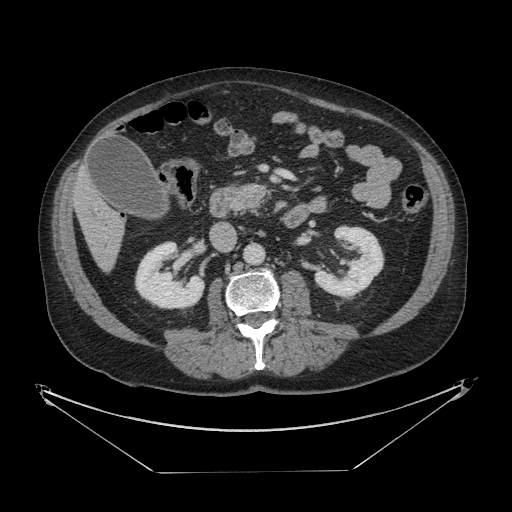

CT image. Pancreas: [x1=243, y1=185, x2=262, y2=205].